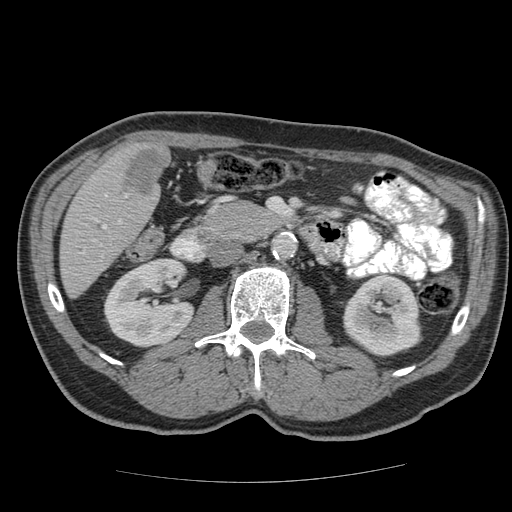

CT scan slice; Image size 512x512; Abdomen

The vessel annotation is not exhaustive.
hepatic vessel: 124,194,127,196; 103,226,105,228 | liver tumor: 124,145,168,194